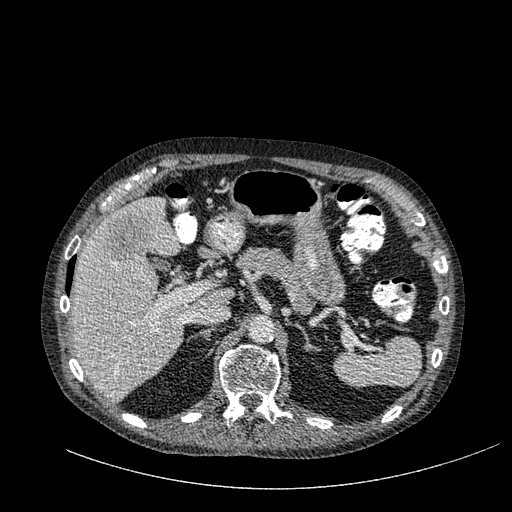
512x512 px, CT slice
The liver is bounded by bbox=[71, 198, 233, 401]. The hepatic lesion appears at bbox=[104, 211, 152, 262].